Prostate
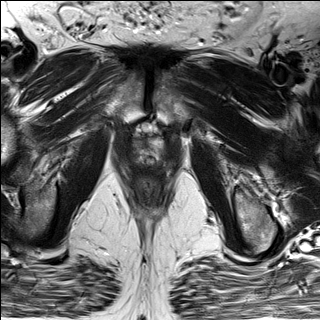
T2-weighted MR.
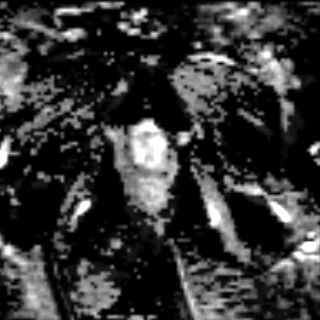
ADC magnetic resonance of the same slice.
The prostate transition zone is bounded by (129,136,168,169).